Slice 33/52; CT slice
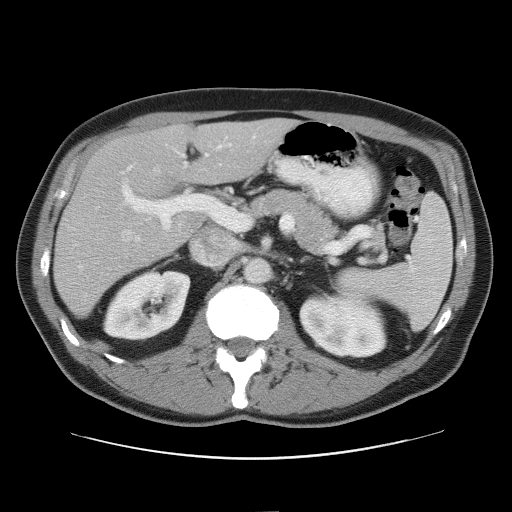

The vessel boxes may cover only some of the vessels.
* hepatic vessel (top 15 of 17): box(123, 179, 127, 186); box(216, 137, 230, 150); box(128, 203, 134, 210); box(126, 164, 133, 170); box(128, 186, 131, 191); box(161, 208, 170, 230); box(205, 154, 207, 156); box(122, 230, 138, 241); box(122, 186, 125, 196); box(157, 201, 162, 207); box(121, 171, 125, 174); box(78, 265, 82, 271); box(154, 168, 159, 173); box(251, 136, 254, 143); box(172, 148, 183, 156)